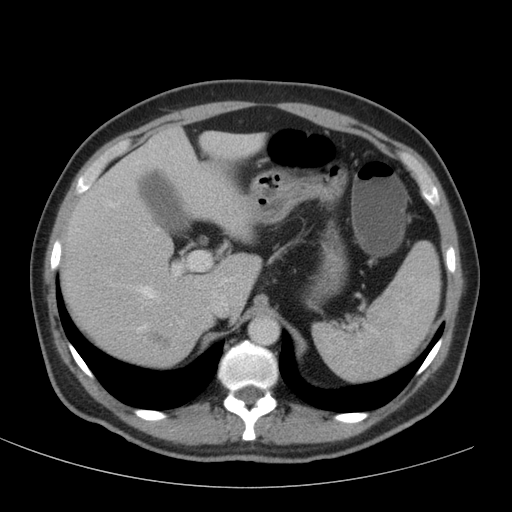 Computed tomography
Liver at rect(61, 127, 259, 365); rect(200, 134, 262, 159).
Liver lesion at rect(147, 331, 172, 350).